FLAIR MR image.
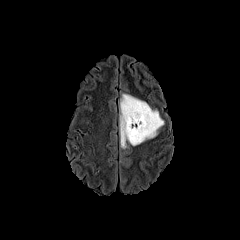
T1-weighted MRI.
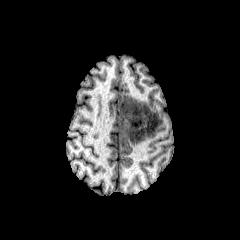
Post-contrast T1-weighted MR.
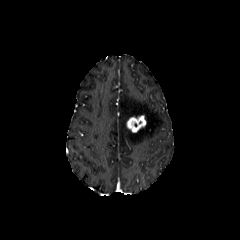
T2-weighted MRI.
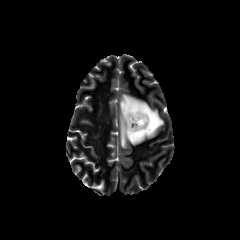
Head; 240x240
<segmentation>
  <edema>rect(120, 94, 164, 146)</edema>
  <enhancing_tumor>rect(126, 114, 146, 132)</enhancing_tumor>
</segmentation>